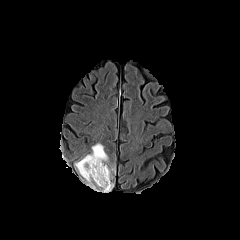
FLAIR magnetic resonance.
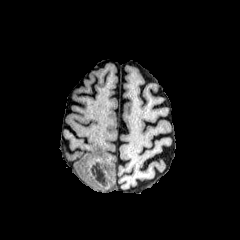
T1-weighted MR image of the same slice.
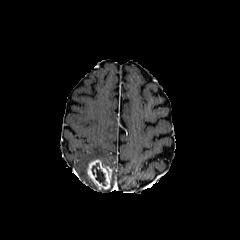
Post-contrast T1-weighted MRI.
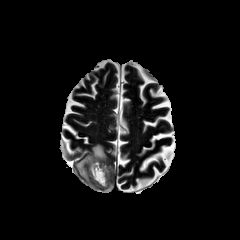
T2-weighted MRI.
240x240 px
edema: (75, 144, 107, 181) | enhancing tumor: (86, 159, 113, 189) | non-enhancing tumor core: (92, 163, 105, 185)